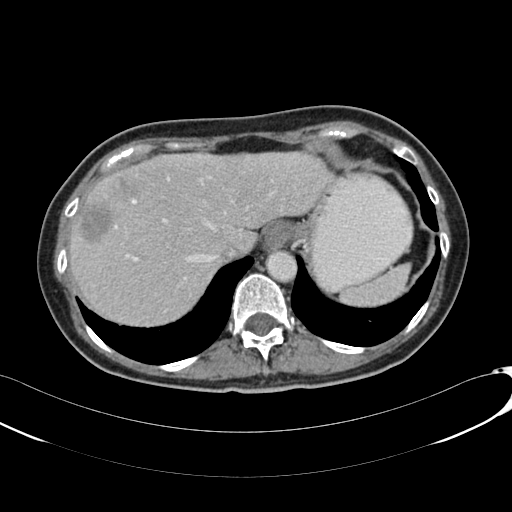 512x512, CT slice
Segmented structures:
- liver lesion: box=[113, 176, 137, 201]; box=[153, 217, 161, 226]; box=[78, 203, 113, 243]
- liver: box=[70, 153, 328, 323]